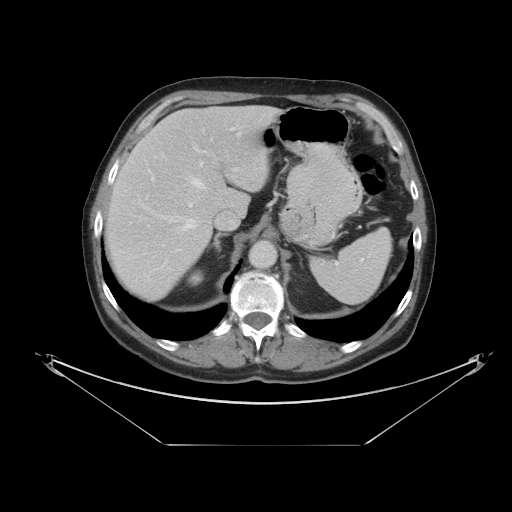 CT image
Annotated regions:
* spleen: l=310, t=228, r=392, b=304